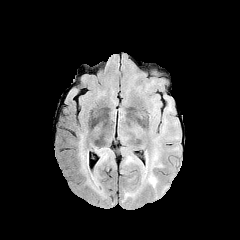
FLAIR MRI.
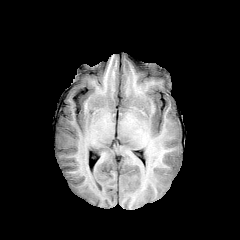
Same slice, T1-weighted MR.
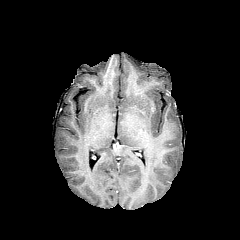
Post-contrast T1-weighted MR of the same slice.
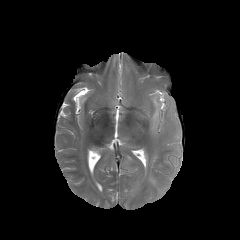
T2-weighted MRI.
Image size 240x240; Head
2 edema regions appear at box=[93, 147, 107, 167]; box=[80, 142, 87, 173].